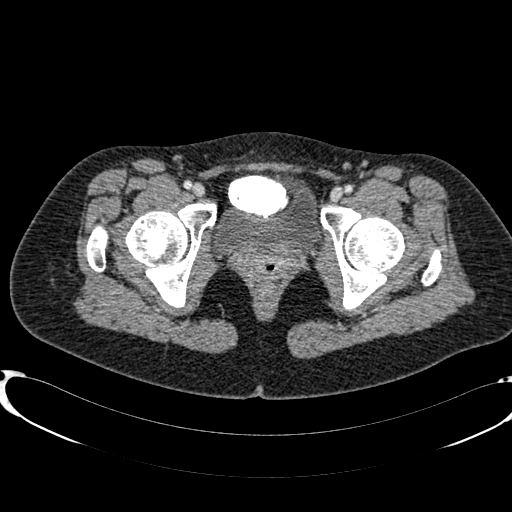
Image size 512x512, CT slice, Pelvis
{
  "urinary_bladder": [
    "[213, 188, 322, 257]"
  ]
}